Field of view 240 mm wide, 1.00 mm slice spacing; Slice 84/155
FLAIR magnetic resonance.
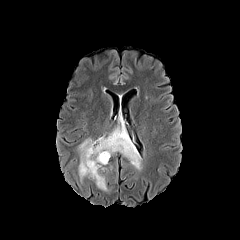
T1-weighted MR.
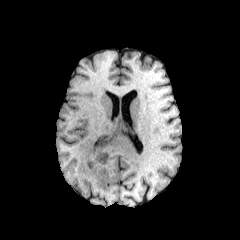
Post-contrast T1-weighted MRI.
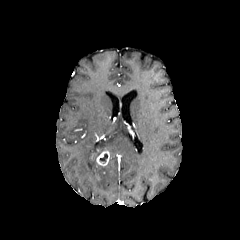
T2-weighted magnetic resonance.
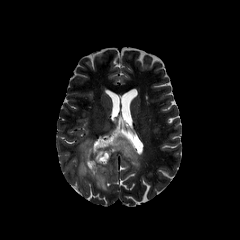
The enhancing tumor lies within box(97, 151, 109, 165). The non-enhancing tumor core appears at box(99, 153, 107, 162). The edema appears at box(78, 118, 141, 190).